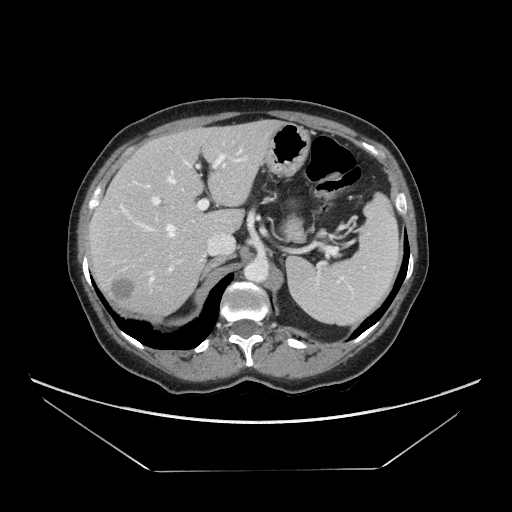

512x512 | CT slice

pancreas:
  - [279,214,310,243]